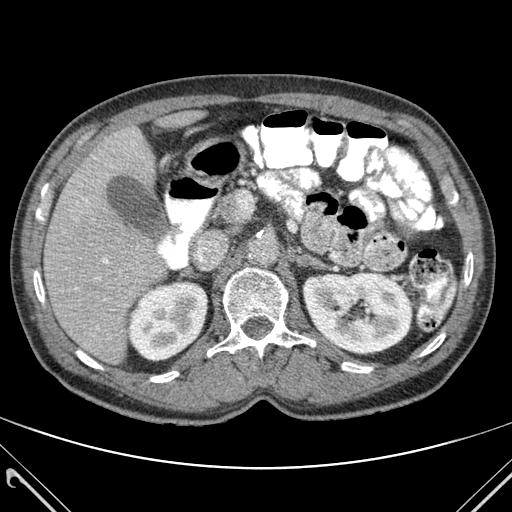 CT image | Abdomen

Bone: box=[150, 371, 178, 382]; box=[207, 268, 315, 356]; box=[77, 351, 102, 368]; box=[36, 184, 47, 224]; box=[34, 270, 43, 302]; box=[342, 362, 372, 372]; box=[465, 253, 472, 284]; box=[420, 334, 444, 355].
Kidney: box=[130, 283, 206, 359]; box=[304, 273, 411, 352].
Liver: box=[160, 111, 201, 127]; box=[44, 127, 161, 362].